Slice 422/630. CT. 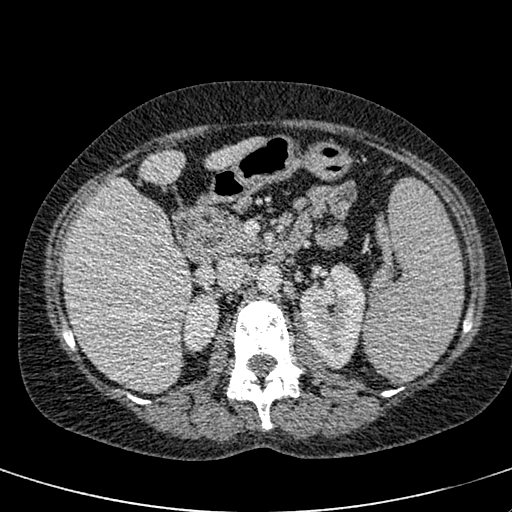
3 liver regions appear at x1=141, y1=151, x2=183, y2=183; x1=66, y1=179, x2=190, y2=390; x1=206, y1=138, x2=264, y2=169. The hepatic lesion lies within x1=142, y1=205, x2=168, y2=230. 2 kidney regions are located at x1=300, y1=264, x2=364, y2=367; x1=183, y1=295, x2=218, y2=346.